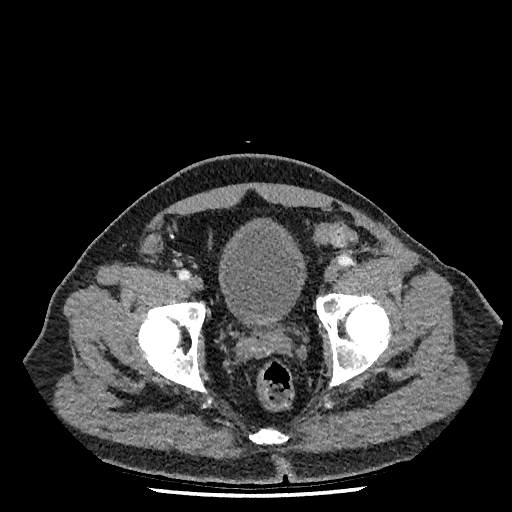

Lower abdomen, CT slice
The urinary bladder is at box(218, 219, 306, 324).